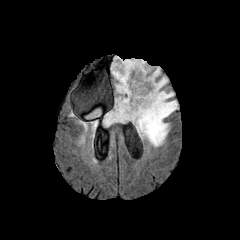
FLAIR MRI.
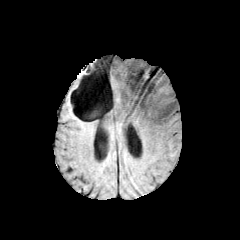
T1-weighted MRI of the same slice.
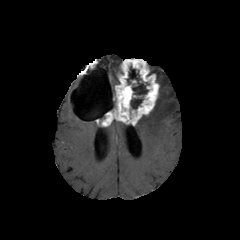
Post-contrast T1-weighted MR.
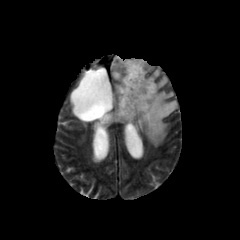
T2-weighted MR.
240x240 px
<segmentation>
  <non-enhancing_tumor_core>(130, 97, 142, 109), (126, 67, 147, 95)</non-enhancing_tumor_core>
  <enhancing_tumor>(102, 58, 159, 125)</enhancing_tumor>
  <edema>(134, 76, 177, 146), (111, 57, 122, 85), (86, 108, 101, 118), (151, 68, 160, 79)</edema>
</segmentation>